Slice 77 of 155
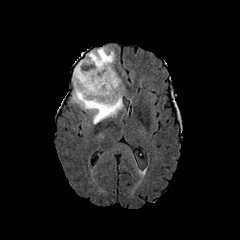
FLAIR MR.
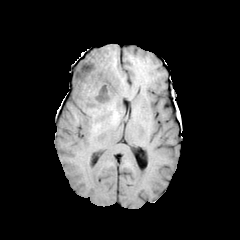
T1-weighted MR image.
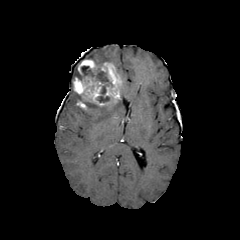
Same slice, post-contrast T1-weighted magnetic resonance.
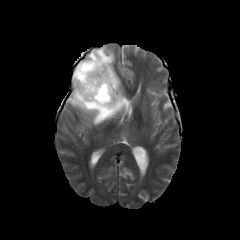
T2-weighted MR image.
Edema at (86,47,115,65), (70,90,124,124).
Non-enhancing tumor core at (98,96,109,101), (97,72,107,81), (81,66,93,75).
Enhancing tumor at (72,58,121,109).